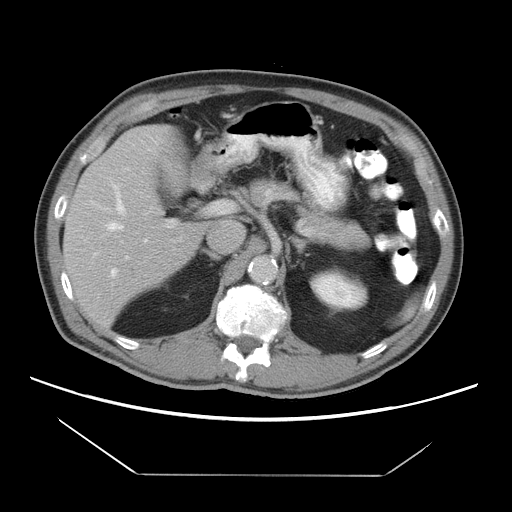
Computed tomography, Liver, 512x512
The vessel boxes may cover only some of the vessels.
Hepatic vessel = box(149, 136, 152, 139); box(168, 221, 174, 227); box(146, 146, 151, 149); box(93, 252, 98, 256); box(107, 223, 123, 230); box(90, 201, 110, 212); box(111, 268, 116, 277); box(109, 180, 125, 214); box(125, 256, 128, 258); box(144, 239, 146, 241).